Computed tomography, Field of view 344 mm wide, 1.00 mm slice spacing, Slice 221 of 466 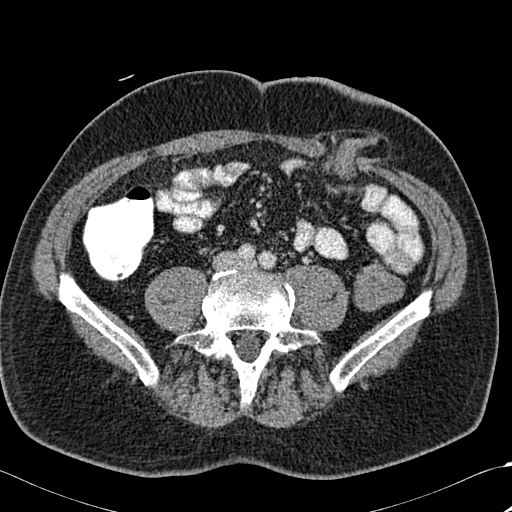

3 bone regions are located at <bbox>330, 291, 430, 390</bbox>, <bbox>176, 269, 317, 404</bbox>, <bbox>59, 275, 158, 386</bbox>.